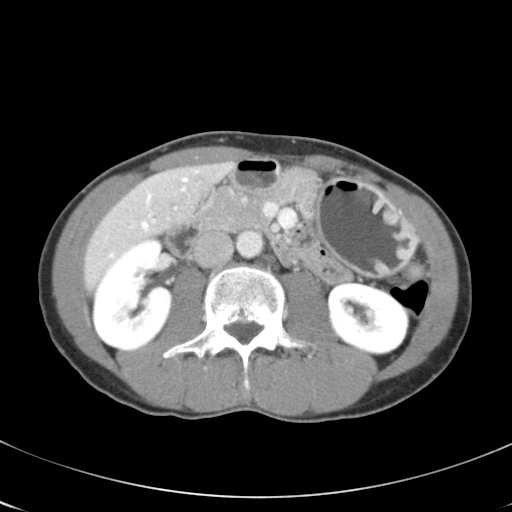

CT. Abdomen.

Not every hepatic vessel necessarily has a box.
Hepatic vessel = 182, 187, 185, 190; 142, 222, 148, 228; 147, 193, 151, 201; 183, 178, 187, 181; 110, 253, 113, 256.